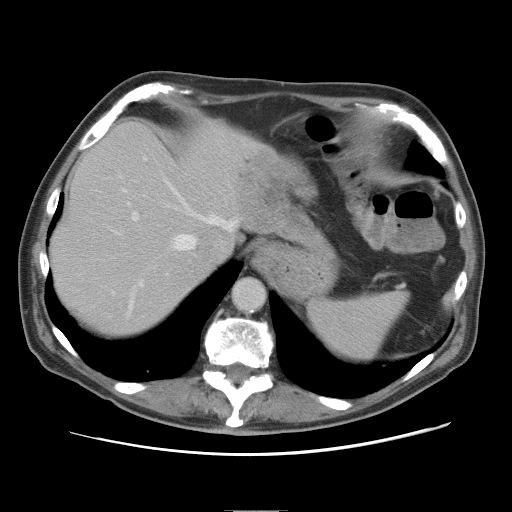

Computed tomography; 512x512
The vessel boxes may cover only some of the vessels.
Hepatic vessel — 169:183:189:211, 139:282:143:286, 114:231:116:233, 144:157:146:159, 129:297:133:312, 204:216:238:230, 132:213:138:220, 174:235:196:249, 123:189:125:191.
Liver tumor — 238:153:299:223.